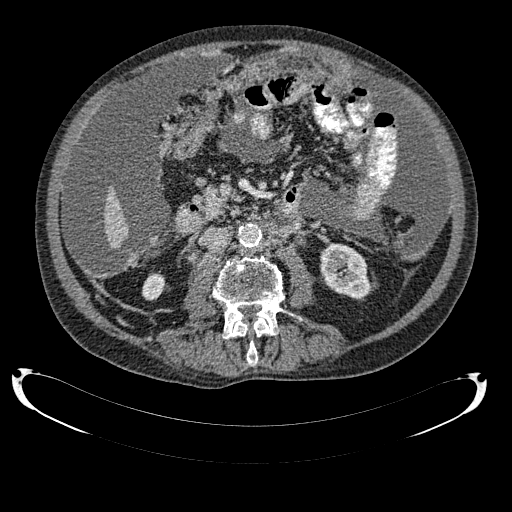
512x512 | CT scan slice
liver: [104, 187, 127, 248] | kidney: [321, 244, 370, 298], [142, 274, 164, 299]